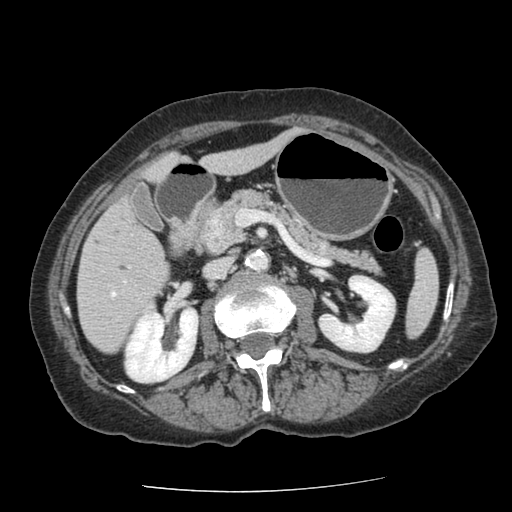 CT scan slice
Findings:
• pancreas: left=201, top=192, right=380, bottom=273
• pancreatic tumor: left=203, top=216, right=229, bottom=251